FLAIR MR.
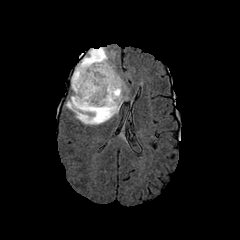
T1-weighted magnetic resonance.
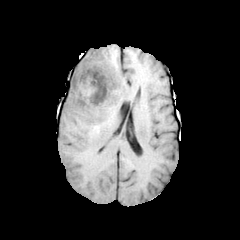
Post-contrast T1-weighted MRI.
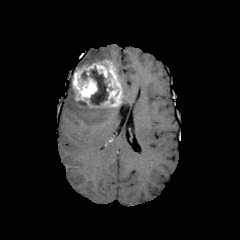
T2-weighted magnetic resonance.
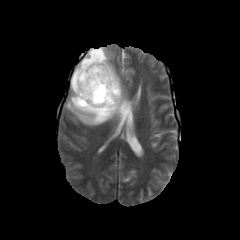
240x240
Non-enhancing tumor core: bounding box <box>90,69,107,105</box>.
Edema: bounding box <box>65,86,121,125</box>, <box>84,47,110,61</box>.
Enhancing tumor: bounding box <box>71,59,122,107</box>.